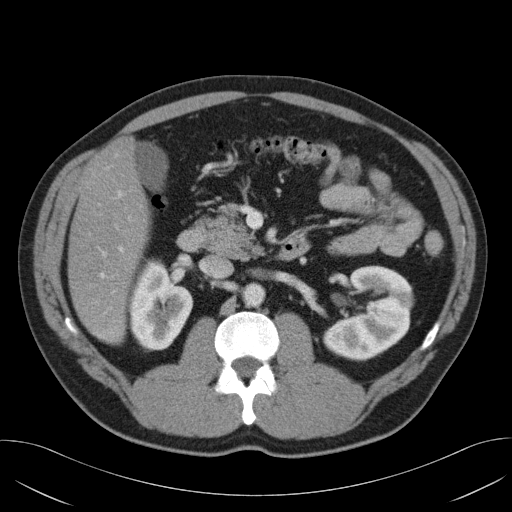
512x512 | CT
<segmentation>
  <pancreas>box(205, 204, 265, 261)</pancreas>
</segmentation>